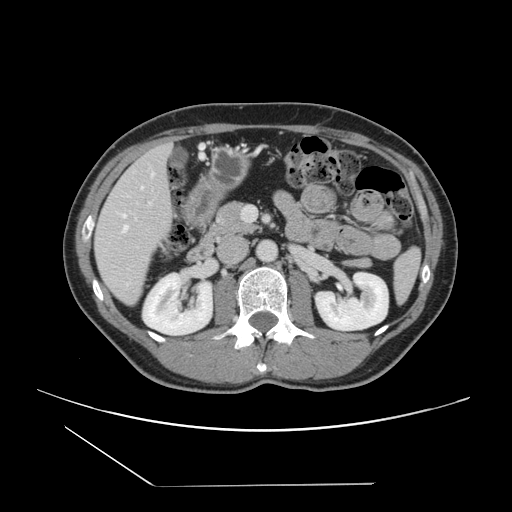 CT image.
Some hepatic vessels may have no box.
Hepatic vessel at 149,168,153,173.